FLAIR MRI.
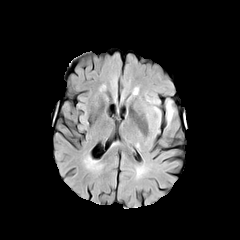
T1-weighted MR.
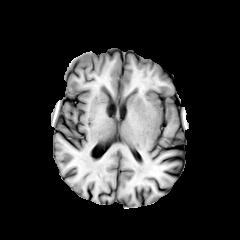
Post-contrast T1-weighted MR.
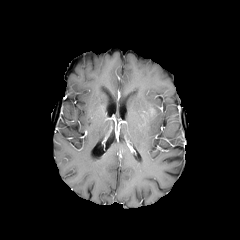
T2-weighted MRI.
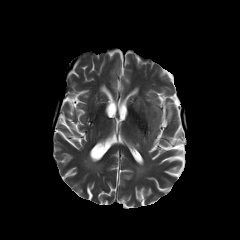
Head.
edema: 166:101:173:120